34x49, Image width 34 mm, MRI slice

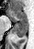 The posterior hippocampus lies within [x1=13, y1=23, x2=28, y2=38]. The anterior hippocampus is at [x1=8, y1=9, x2=28, y2=23].